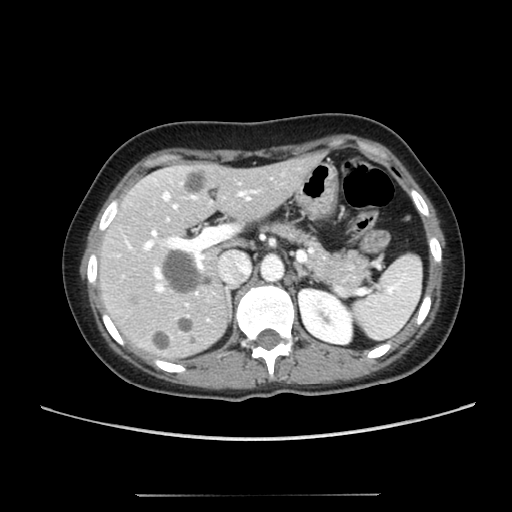 Abdomen, Computed tomography, 512x512
Kidney: (x1=299, y1=290, x2=351, y2=343).
Liver: (x1=98, y1=149, x2=326, y2=358).
Focal liver lesion: (x1=160, y1=246, x2=210, y2=295), (x1=130, y1=296, x2=138, y2=304), (x1=182, y1=168, x2=206, y2=195), (x1=150, y1=329, x2=169, y2=350), (x1=177, y1=316, x2=194, y2=332).